FLAIR MRI.
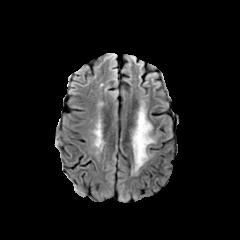
T1-weighted magnetic resonance.
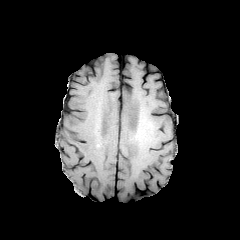
Post-contrast T1-weighted magnetic resonance.
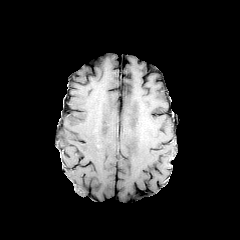
T2-weighted MR image.
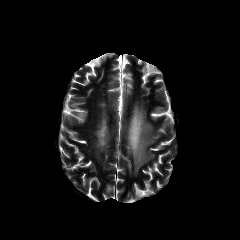
The edema is at 132, 107, 153, 171.